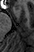

MR image
Anterior hippocampus: (x1=15, y1=6, x2=20, y2=11).